512x512 px, CT 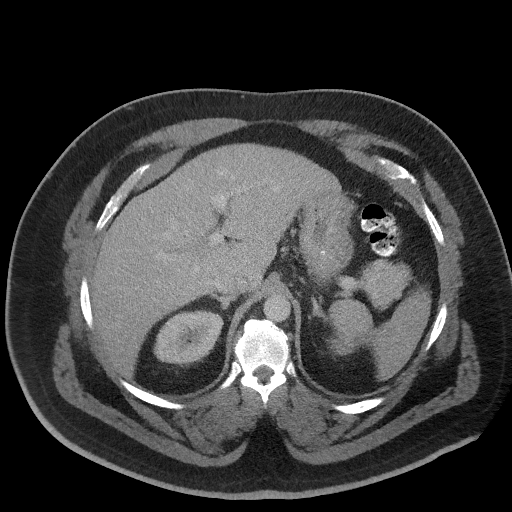 pancreatic tumor: l=363, t=261, r=408, b=306 | pancreas: l=362, t=261, r=376, b=281; l=377, t=260, r=400, b=266; l=364, t=282, r=408, b=308